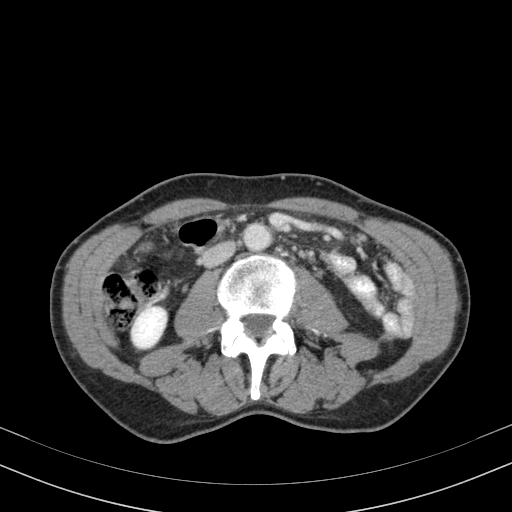
512x512. Abdomen. CT. Kidney — box=[132, 307, 165, 347].